Brain, Field of view 240x240 mm, Slice 69/155
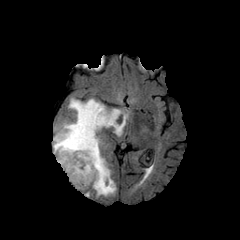
FLAIR MRI.
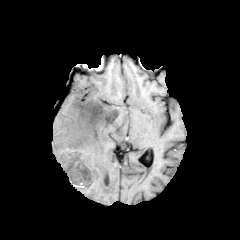
T1-weighted MRI.
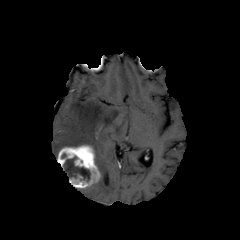
Post-contrast T1-weighted MR.
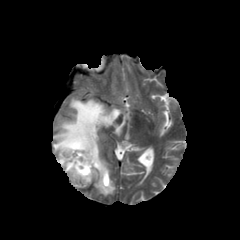
T2-weighted magnetic resonance of the same slice.
edema:
  - l=53, t=97, r=128, b=196
non-enhancing_tumor_core:
  - l=64, t=157, r=90, b=180
enhancing_tumor:
  - l=57, t=144, r=101, b=188